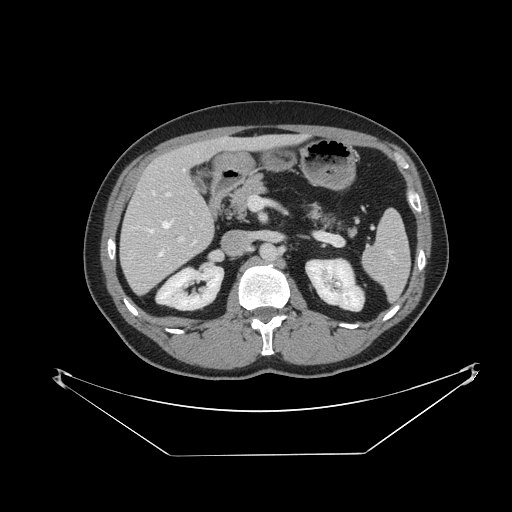 Computed tomography | 512x512

Annotated regions:
- spleen: x1=363, y1=211, x2=409, y2=299